Brain, Image width 240 mm, Slice 90 of 155
FLAIR MR image.
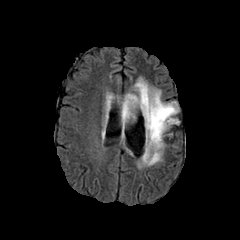
T1-weighted MR.
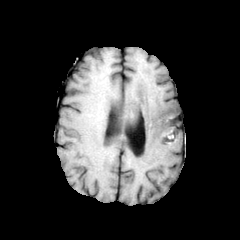
Post-contrast T1-weighted MRI.
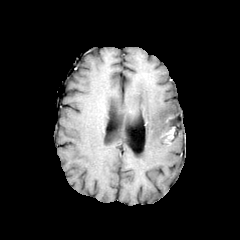
T2-weighted MRI.
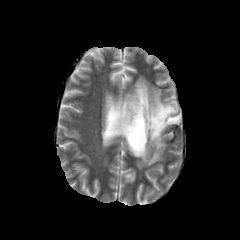
edema:
  - bbox(104, 94, 113, 118)
  - bbox(118, 77, 179, 166)
non-enhancing_tumor_core:
  - bbox(150, 106, 178, 135)